Slice index 18 | Field of view 36 mm wide, 1.00 mm slice spacing | MR image

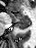

anterior_hippocampus:
  - left=9, top=13, right=29, bottom=22
posterior_hippocampus:
  - left=17, top=22, right=29, bottom=29